Abdomen; Computed tomography
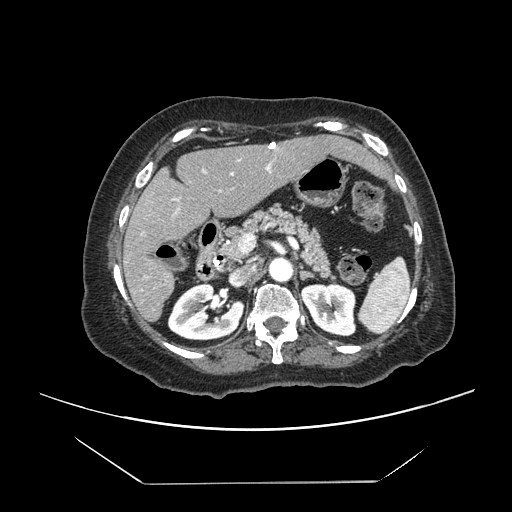 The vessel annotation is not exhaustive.
Annotated regions:
• hepatic vessel: [x1=231, y1=173, x2=232, y2=174], [x1=239, y1=234, x2=253, y2=252]